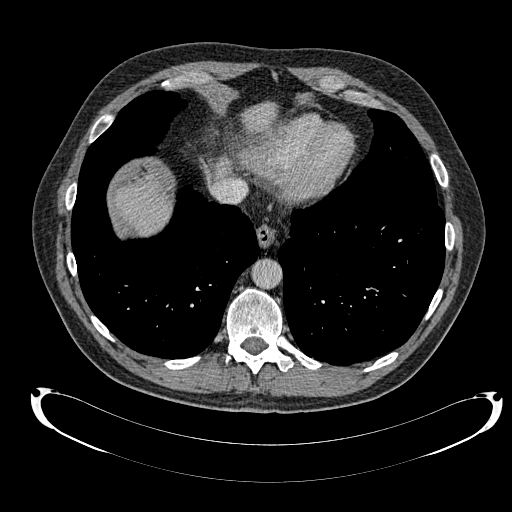

CT slice
<segmentation>
  <liver>left=243, top=103, right=274, bottom=133; left=216, top=159, right=229, bottom=178; left=116, top=176, right=170, bottom=235</liver>
</segmentation>